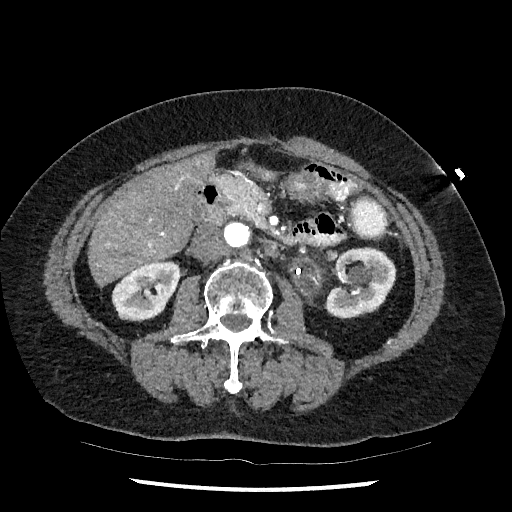
CT slice; Abdomen
Annotated regions:
* kidney: l=112, t=262, r=179, b=320; l=327, t=248, r=395, b=317
* liver: l=88, t=154, r=214, b=286